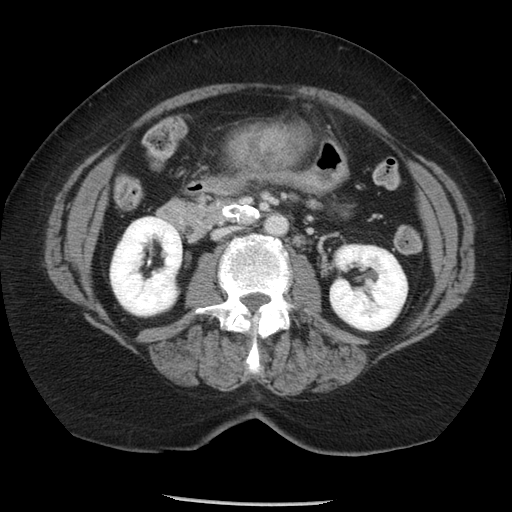

512x512 px. CT scan slice.
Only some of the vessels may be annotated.
liver_tumor:
  - (232, 121, 311, 170)